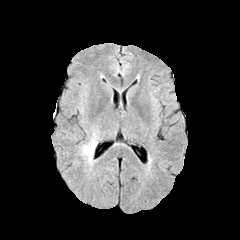
FLAIR magnetic resonance.
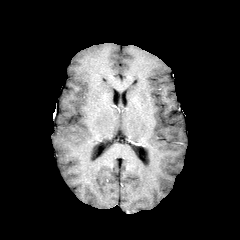
Same slice, T1-weighted MR image.
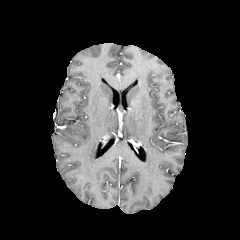
Post-contrast T1-weighted MRI.
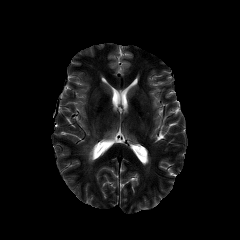
T2-weighted MRI.
Brain.
Annotated regions:
• edema: (left=81, top=129, right=101, bottom=165)